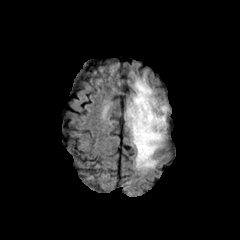
FLAIR MR image.
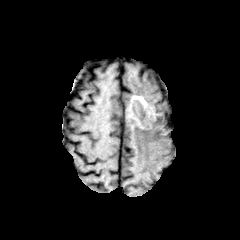
Same slice, T1-weighted MR.
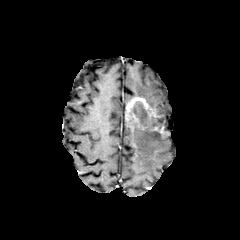
Post-contrast T1-weighted MRI.
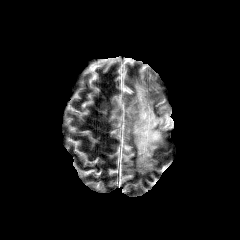
T2-weighted MR of the same slice.
<segmentation>
  <edema><bbox>129, 76, 169, 123</bbox>, <bbox>127, 103, 167, 172</bbox></edema>
  <non-enhancing_tumor_core><bbox>126, 101, 166, 134</bbox></non-enhancing_tumor_core>
  <enhancing_tumor><bbox>126, 97, 149, 119</bbox></enhancing_tumor>
</segmentation>